CT image.
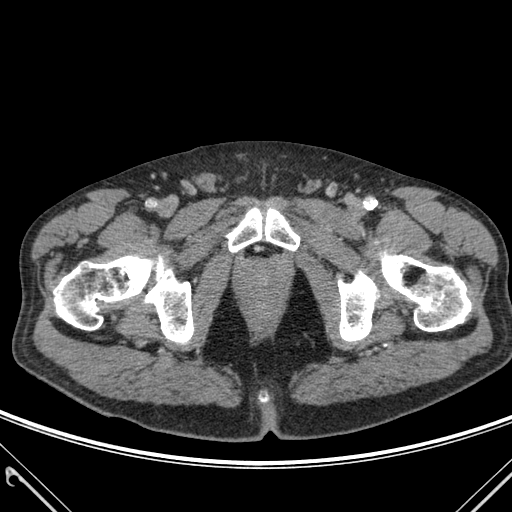
5 bone regions are bounded by bbox(227, 208, 299, 251); bbox(338, 272, 378, 341); bbox(145, 256, 193, 342); bbox(381, 253, 471, 331); bbox(53, 256, 153, 329).